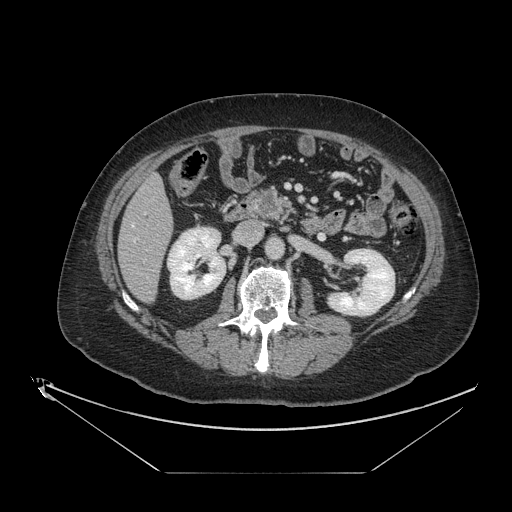 512x512. CT.

pancreatic tumor: rect(261, 193, 276, 214) | pancreas: rect(251, 188, 287, 219)